CT.

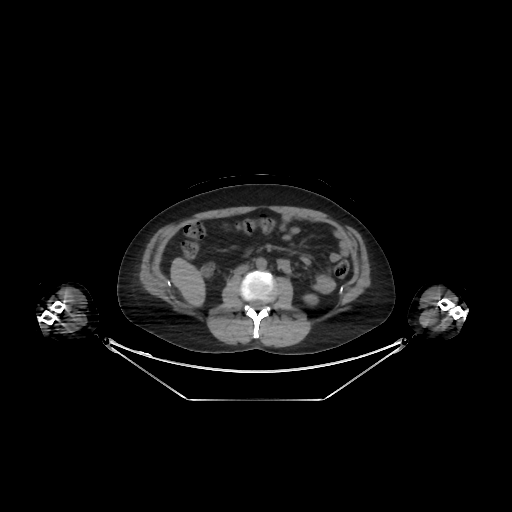 * kidney: 303 294 318 304
* liver: 170 258 210 306